CT; Slice 37 of 61; Liver
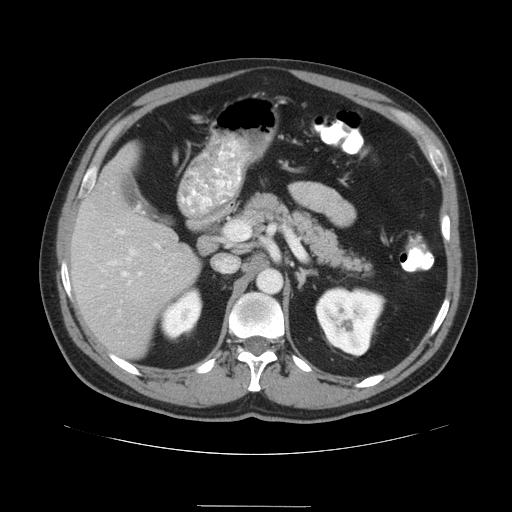 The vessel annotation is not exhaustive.
{
  "hepatic_vessel": [
    "rect(126, 249, 137, 262)",
    "rect(163, 268, 168, 272)",
    "rect(154, 243, 160, 248)",
    "rect(101, 270, 106, 273)",
    "rect(121, 272, 131, 284)",
    "rect(139, 272, 142, 275)",
    "rect(100, 286, 103, 288)",
    "rect(116, 230, 124, 234)",
    "rect(108, 261, 119, 265)",
    "rect(225, 222, 248, 240)"
  ]
}